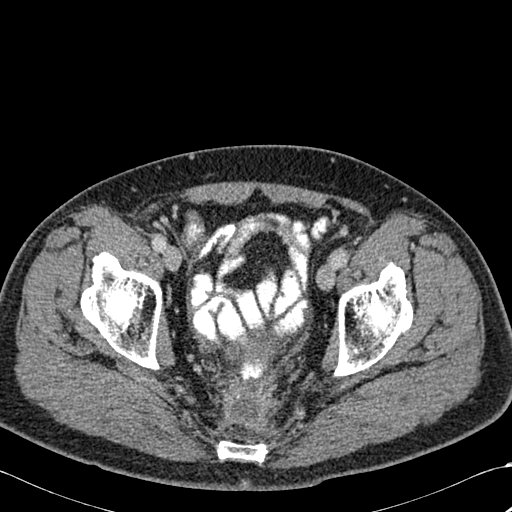

CT slice
Bone = region(81, 252, 161, 369); region(217, 441, 267, 462); region(334, 262, 412, 375).